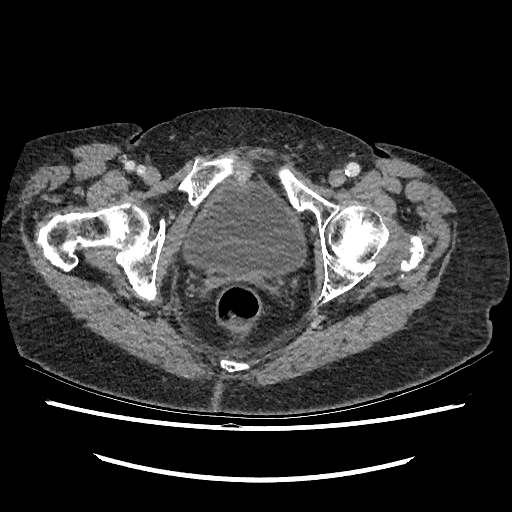

CT image.

Annotated regions:
- urinary bladder: left=179, top=179, right=306, bottom=287